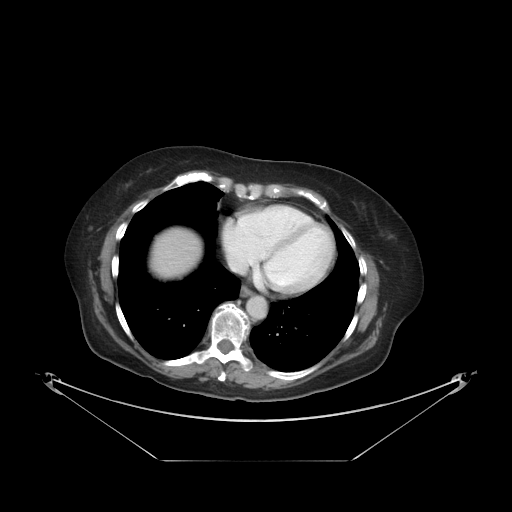 CT image; Abdomen
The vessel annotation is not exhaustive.
The hepatic vessel appears at box=[229, 256, 249, 272].